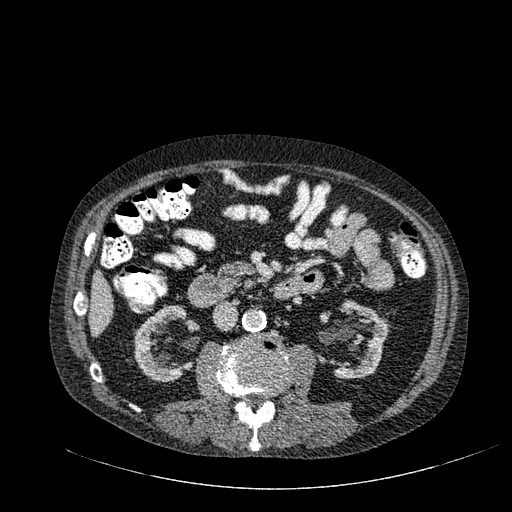

CT image.
The liver is at region(91, 272, 112, 335). 6 kidney regions appear at region(183, 337, 198, 350); region(320, 312, 330, 323); region(185, 320, 199, 331); region(134, 305, 192, 381); region(319, 301, 388, 378); region(317, 355, 327, 363).